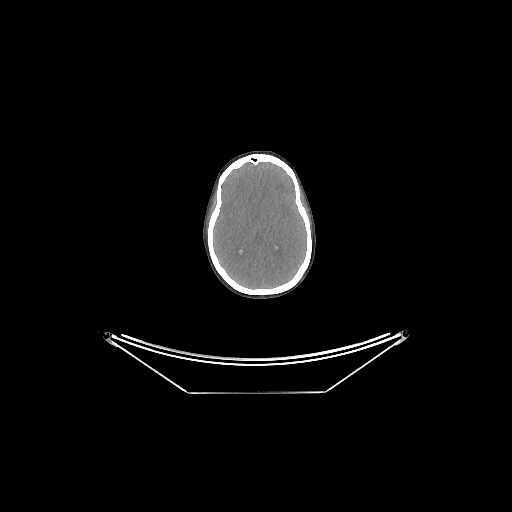
Head. CT scan slice. 512x512 px.
brain:
  - (213, 162, 307, 289)